Field of view 441 mm wide, 2.50 mm slice spacing; Slice 38 of 103; CT image; 512x512 px

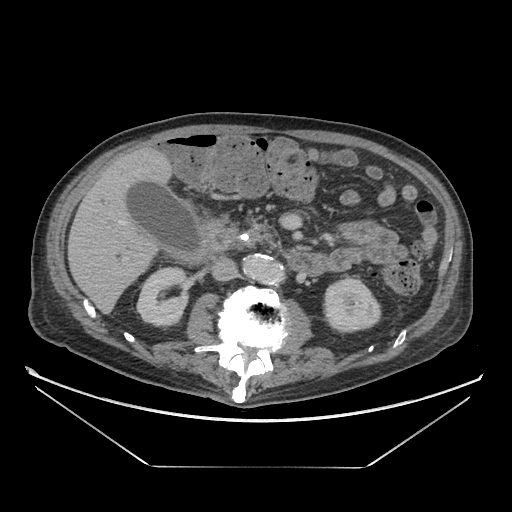
Pancreatic tumor = 252 232 261 242.